512x512 px; Abdomen; CT
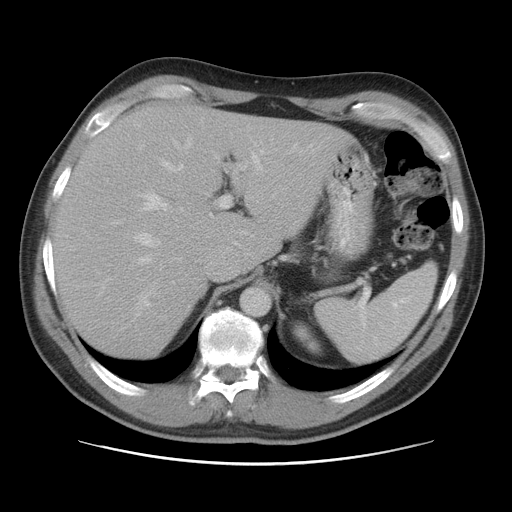

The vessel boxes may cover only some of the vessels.
Annotated regions:
- hepatic vessel: <box>134,233,160,246</box>, <box>219,194,232,207</box>, <box>186,138,190,147</box>, <box>251,147,264,171</box>, <box>140,293,149,306</box>, <box>161,160,182,171</box>, <box>141,192,168,210</box>, <box>139,256,151,263</box>